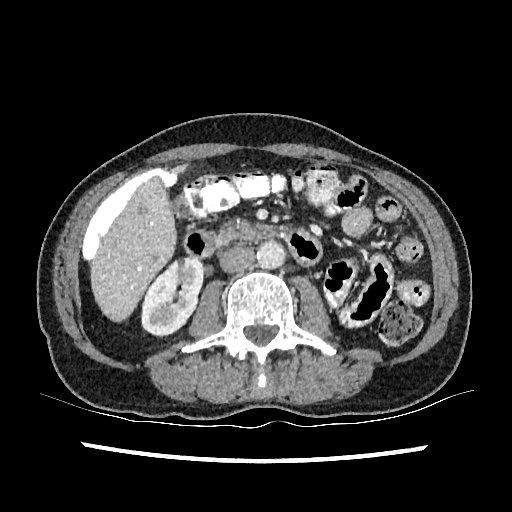
CT slice
Liver: bounding box 172, 164, 188, 173; 91, 175, 174, 320.
Kidney: bounding box 142, 259, 202, 334.